240x240. Brain.
FLAIR MR.
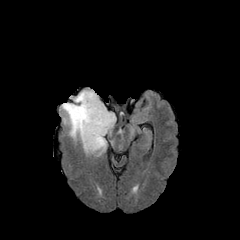
T1-weighted MR.
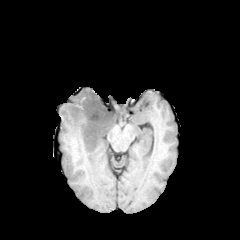
Post-contrast T1-weighted magnetic resonance.
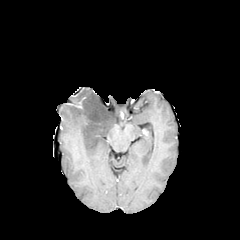
T2-weighted magnetic resonance.
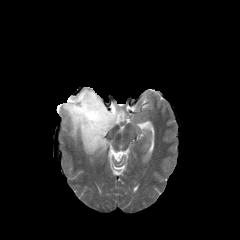
{
  "edema": [
    "60 89 115 155"
  ],
  "non-enhancing_tumor_core": [
    "67 96 107 138"
  ]
}